Brain.
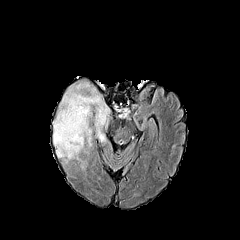
FLAIR MR image.
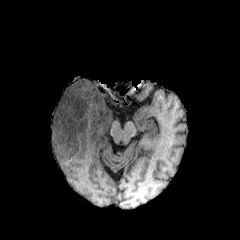
T1-weighted MRI of the same slice.
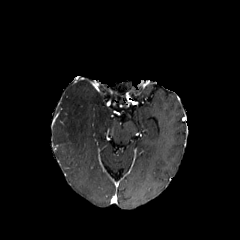
Post-contrast T1-weighted MR image.
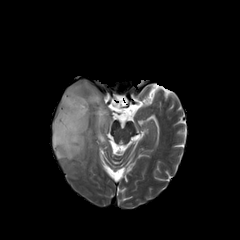
Same slice, T2-weighted MR image.
The edema is located at rect(52, 80, 113, 168).